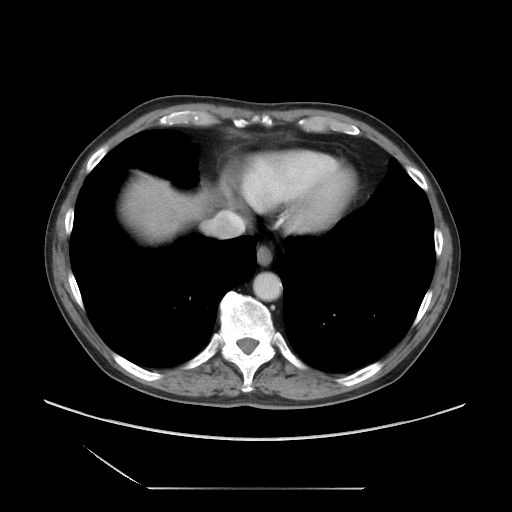
Abdomen. CT slice.
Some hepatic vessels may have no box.
2 hepatic vessel regions appear at (left=212, top=223, right=218, bottom=230), (left=227, top=227, right=238, bottom=232).